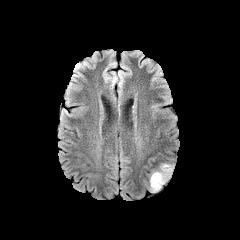
FLAIR MR.
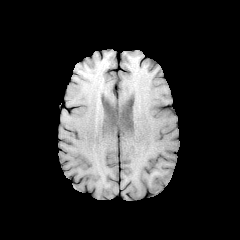
T1-weighted MRI.
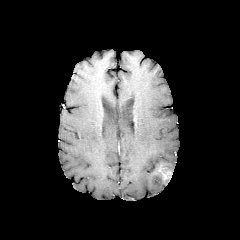
Post-contrast T1-weighted MR.
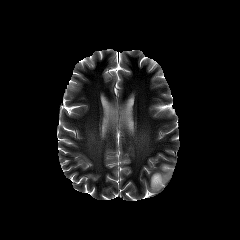
T2-weighted MRI.
Head
The edema lies within 149,163,174,192.